FLAIR MR.
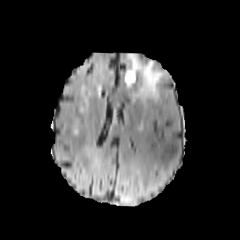
T1-weighted MRI.
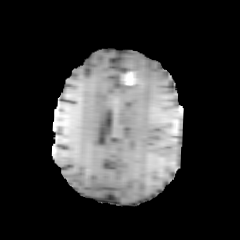
Post-contrast T1-weighted MR.
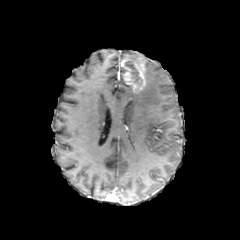
T2-weighted MRI.
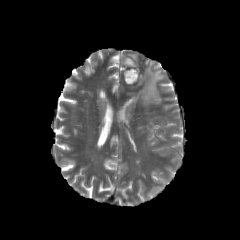
Brain
Findings:
• enhancing tumor: 121, 57, 146, 91
• non-enhancing tumor core: 125, 61, 143, 86
• edema: 126, 61, 165, 106; 125, 52, 140, 62